FLAIR magnetic resonance.
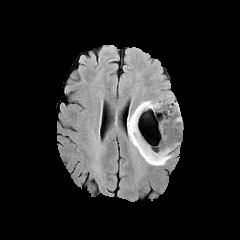
T1-weighted MR image.
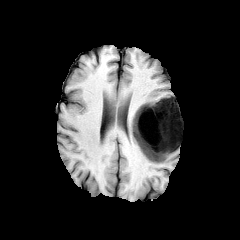
Post-contrast T1-weighted MR image.
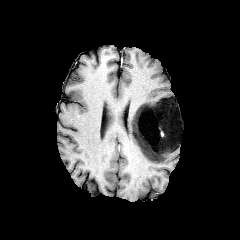
T2-weighted magnetic resonance.
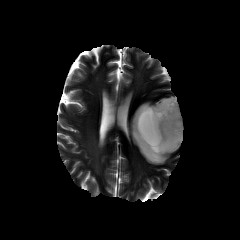
Head | 240x240 px
2 edema regions are located at box(127, 100, 172, 165); box(157, 96, 181, 136). The non-enhancing tumor core is located at box(134, 99, 180, 160).